CT slice | 512x512 px | Abdomen
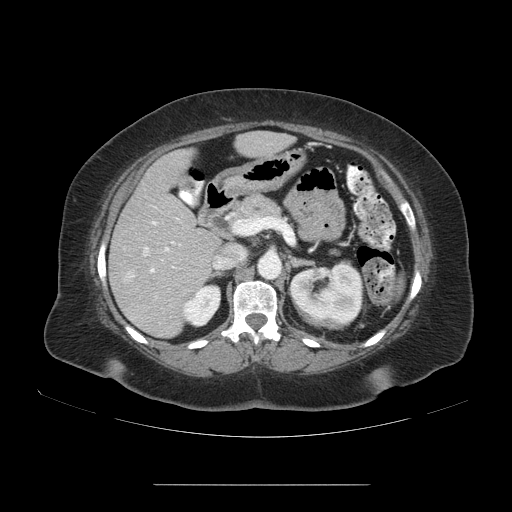
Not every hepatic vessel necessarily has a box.
Hepatic vessel: region(150, 269, 153, 271); region(236, 218, 269, 233); region(152, 222, 154, 224); region(143, 248, 147, 255); region(165, 248, 167, 250); region(213, 247, 243, 268).
Liver tumor: region(124, 268, 137, 281).